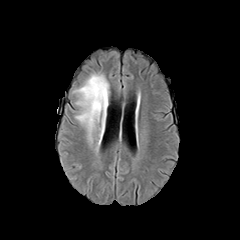
FLAIR MRI.
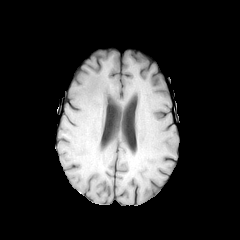
T1-weighted MRI.
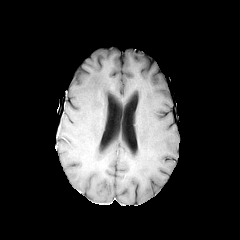
Post-contrast T1-weighted magnetic resonance.
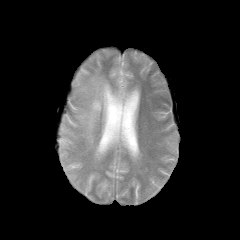
T2-weighted MR.
240x240
The edema is bounded by (74,71,110,152).